MR image. 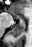

- posterior hippocampus: {"x1": 9, "y1": 20, "x2": 25, "y2": 37}
- anterior hippocampus: {"x1": 8, "y1": 11, "x2": 23, "y2": 19}